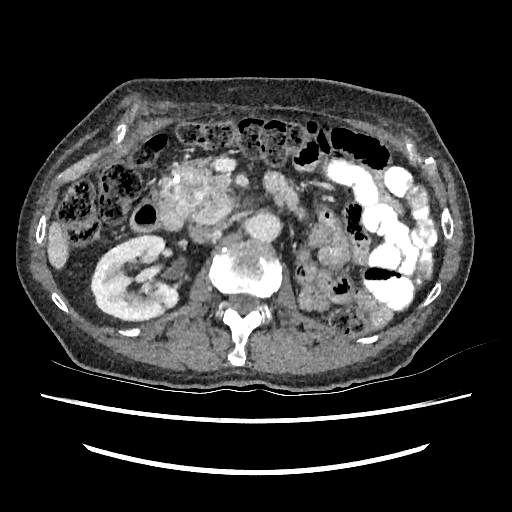
Abdomen | CT
Segmented structures:
- liver: 48, 222, 67, 268
- kidney: 91, 236, 177, 320